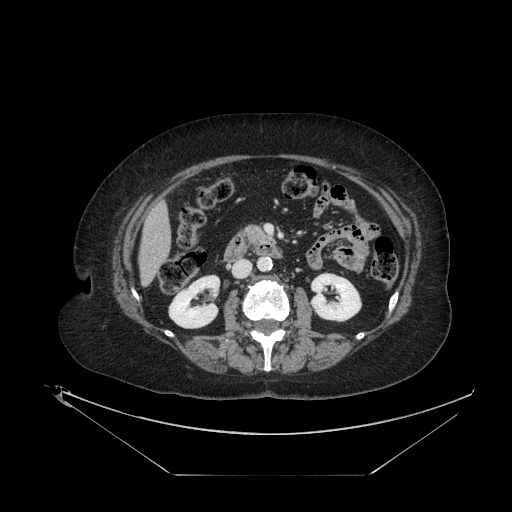

CT image
pancreas:
  - x1=245, y1=225, x2=273, y2=246